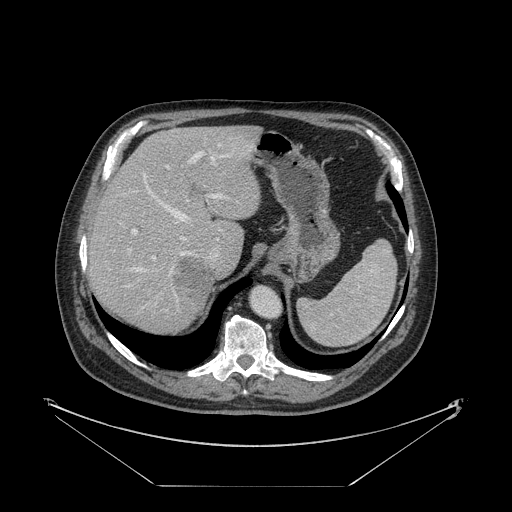

CT scan slice | Abdomen
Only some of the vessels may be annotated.
8 hepatic vessel regions appear at 211, 157, 213, 163; 153, 256, 154, 259; 167, 166, 168, 167; 131, 229, 136, 233; 189, 152, 201, 163; 181, 237, 183, 239; 128, 248, 130, 251; 207, 194, 221, 199. The liver tumor is located at 175, 258, 211, 302.